FLAIR MRI.
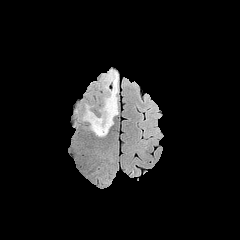
T1-weighted MRI.
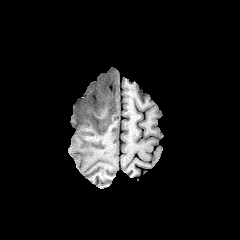
Post-contrast T1-weighted MR.
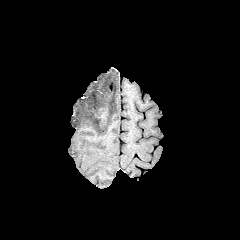
T2-weighted magnetic resonance.
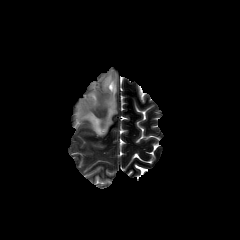
Head
The edema lies within {"x1": 83, "y1": 70, "x2": 118, "y2": 136}.